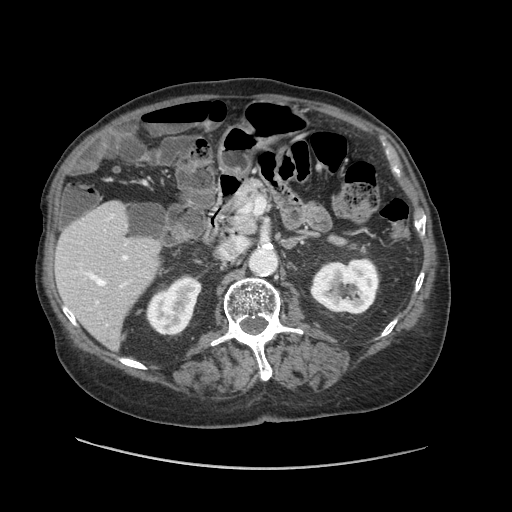
Abdomen | Computed tomography

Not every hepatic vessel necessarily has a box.
3 hepatic vessel regions appear at (233,237,246,250), (92,277,105,285), (222,249,230,257).